Brain
FLAIR MR.
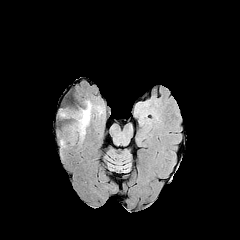
T1-weighted MR.
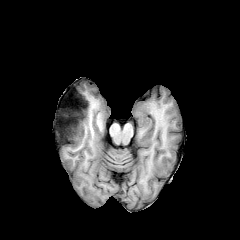
Post-contrast T1-weighted MR image.
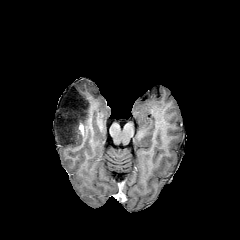
T2-weighted MR image.
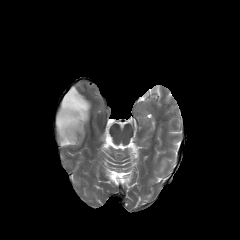
{"non-enhancing_tumor_core": ["<bbox>58, 97, 89, 145</bbox>"], "enhancing_tumor": ["<bbox>78, 122, 84, 135</bbox>"], "edema": ["<bbox>85, 101, 92, 129</bbox>"]}